Abdomen | CT image | Slice index 45 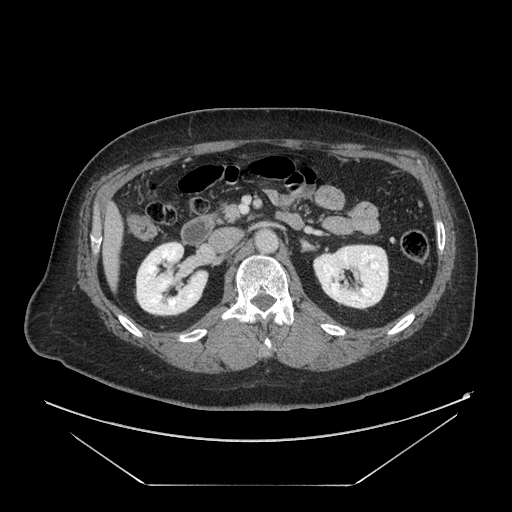

Segmented structures:
• pancreas: [225, 204, 239, 221]